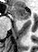
Medial temporal lobe; MR; 38x52 px
The anterior hippocampus is at (11,7,28,19).